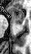 Medial temporal lobe | MRI slice
The posterior hippocampus lies within box=[18, 24, 21, 25]. The anterior hippocampus lies within box=[10, 6, 24, 23].